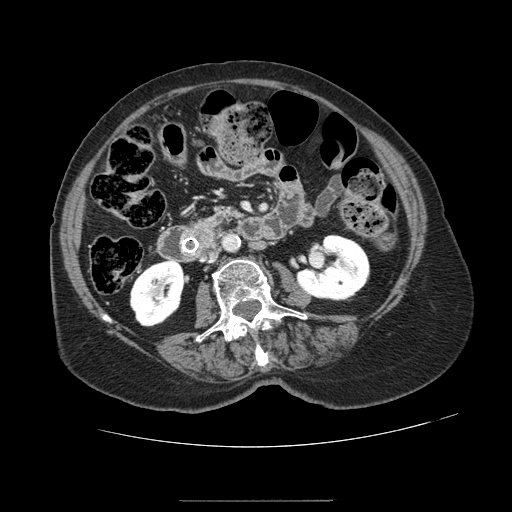 CT scan slice

The pancreatic tumor appears at x1=195 y1=229 x2=210 y2=244. The pancreas is at x1=180 y1=205 x2=234 y2=259.